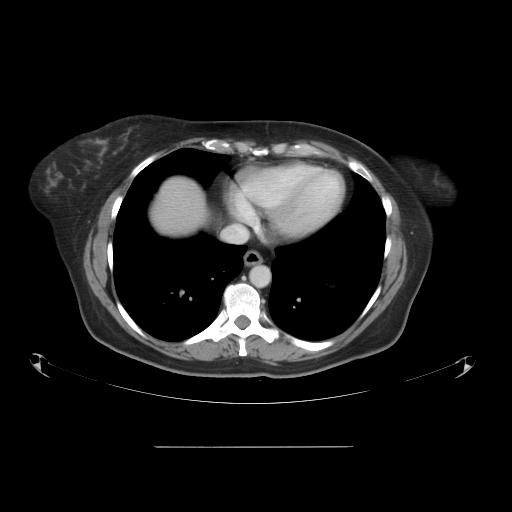
CT image
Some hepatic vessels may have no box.
The hepatic vessel is bounded by x1=225 y1=224 x2=247 y2=242.